Computed tomography 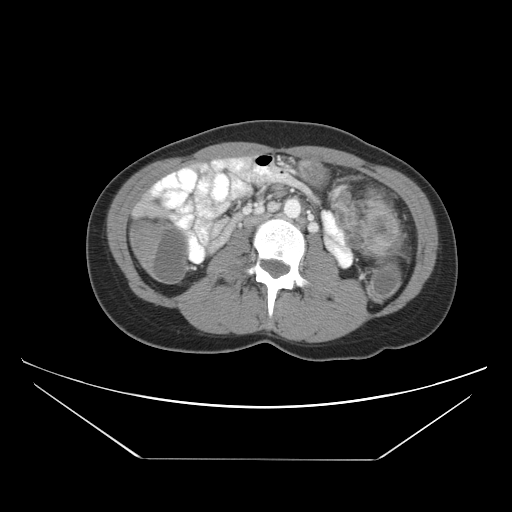

colon tumor: <bbox>361, 197, 401, 256</bbox>